Field of view 400x400 mm. Cardiac. MRI.

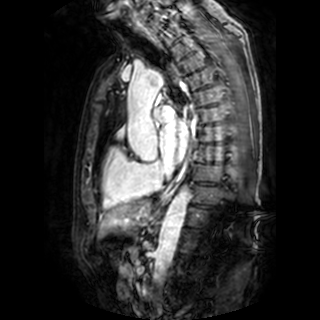 <segmentation>
  <left_atrium>{"x1": 160, "y1": 120, "x2": 188, "y2": 164}</left_atrium>
</segmentation>